Computed tomography; Abdomen 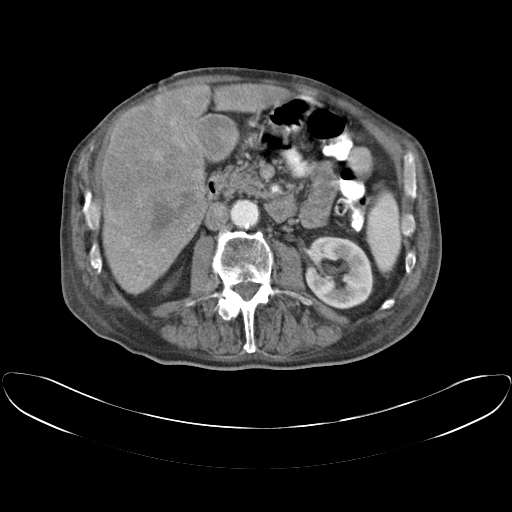 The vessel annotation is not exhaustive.
6 hepatic vessel regions are located at l=139, t=261, r=141, b=262; l=126, t=242, r=129, b=244; l=162, t=249, r=164, b=251; l=191, t=224, r=193, b=226; l=183, t=100, r=189, b=103; l=150, t=263, r=154, b=266. The liver tumor is bounded by l=104, t=110, r=202, b=246.